Slice 30 of 41; Computed tomography
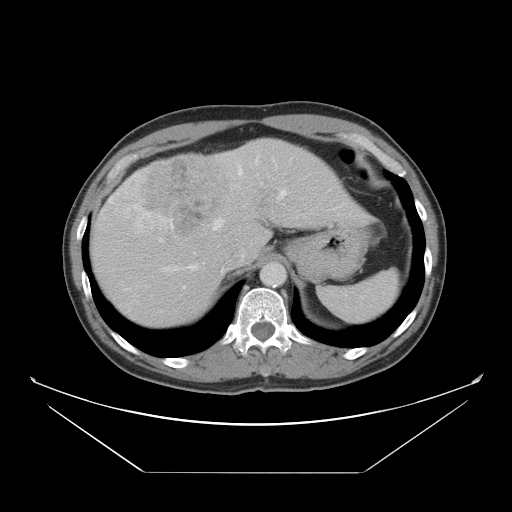
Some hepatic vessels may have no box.
Hepatic vessel = x1=238, y1=168, x2=241, y2=174; x1=202, y1=262, x2=204, y2=267; x1=330, y1=207, x2=337, y2=209; x1=213, y1=218, x2=223, y2=230; x1=164, y1=266, x2=179, y2=271; x1=159, y1=238, x2=162, y2=241; x1=277, y1=190, x2=286, y2=199; x1=183, y1=286, x2=185, y2=288; x1=255, y1=161, x2=256, y2=163; x1=342, y1=203, x2=347, y2=205; x1=231, y1=184, x2=240, y2=189; x1=260, y1=183, x2=262, y2=185; x1=189, y1=264, x2=198, y2=269.
Liver tumor = x1=145, y1=158, x2=219, y2=235.